Lower abdomen. Slice 78/455. Computed tomography.

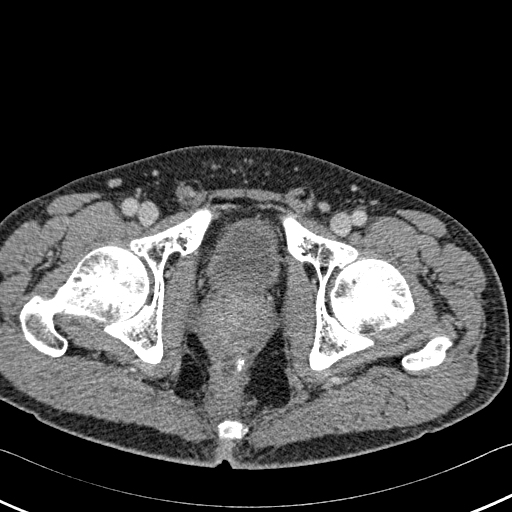 Annotated regions:
* urinary bladder: l=206, t=217, r=280, b=297
* bone: l=20, t=210, r=210, b=364; l=284, t=217, r=413, b=370; l=216, t=420, r=243, b=438; l=402, t=336, r=451, b=369